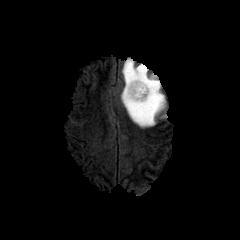
FLAIR MR.
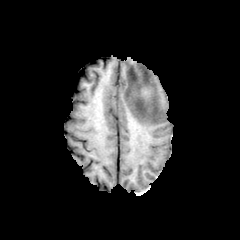
T1-weighted MRI.
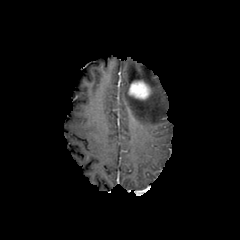
Post-contrast T1-weighted MR image.
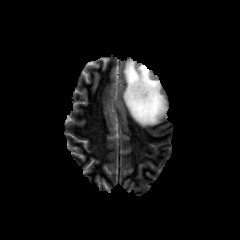
T2-weighted MR of the same slice.
Head; 240x240
The non-enhancing tumor core lies within <bbox>128, 94, 146, 102</bbox>. The enhancing tumor is bounded by <bbox>128, 81, 149, 98</bbox>. The edema is at <bbox>121, 59, 166, 126</bbox>.